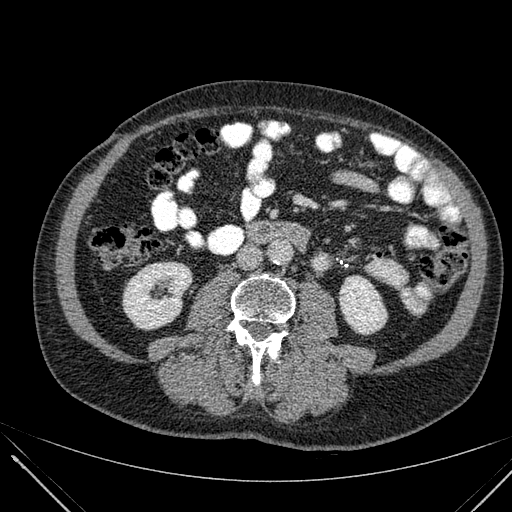 Abdomen | CT image
kidney: 123, 262, 191, 328; 340, 276, 386, 333